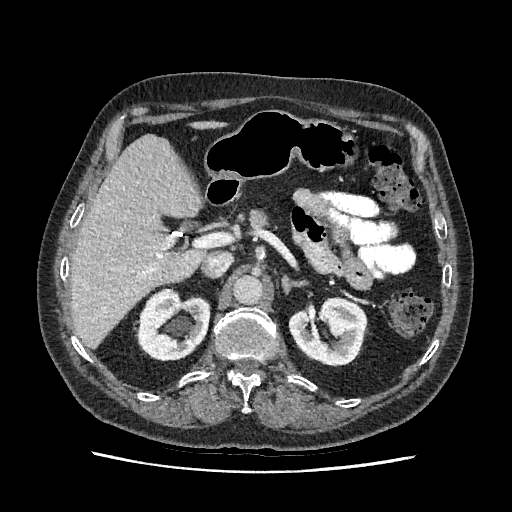

CT
2 liver regions are bounded by rect(192, 122, 225, 128); rect(71, 134, 205, 348). 2 kidney regions are bounded by rect(289, 298, 366, 364); rect(138, 290, 209, 359).